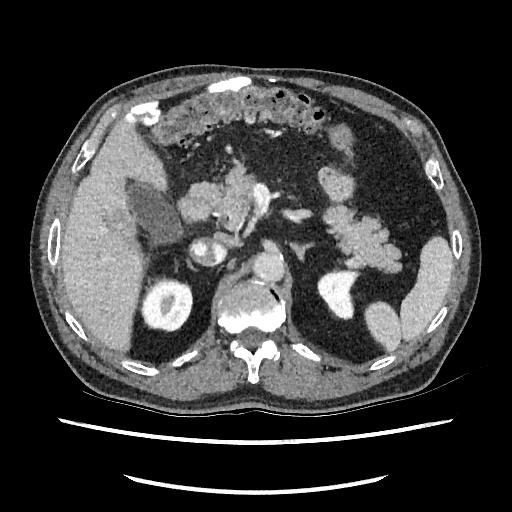

CT scan slice; Abdomen
<segmentation>
  <focal_liver_lesion>l=127, t=234, r=140, b=253; l=105, t=212, r=123, b=229</focal_liver_lesion>
  <kidney>l=316, t=270, r=360, b=319; l=141, t=278, r=192, b=331</kidney>
  <liver>l=64, t=120, r=164, b=349</liver>
</segmentation>